CT scan slice
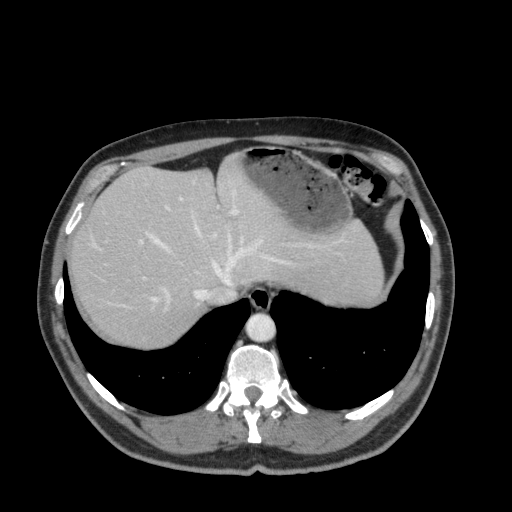

Segmented structures:
- liver: l=73, t=154, r=381, b=346